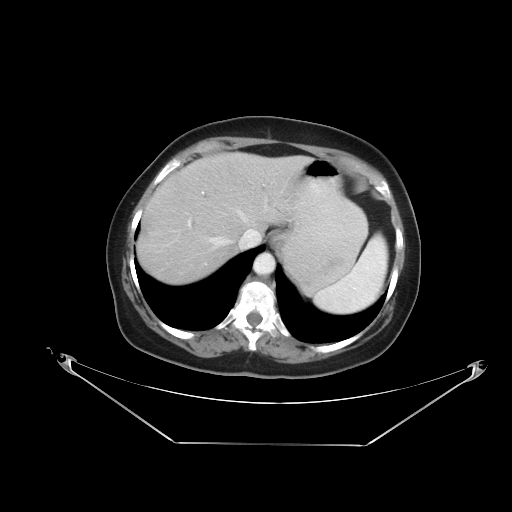

CT slice; Abdomen
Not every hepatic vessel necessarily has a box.
Hepatic vessel: [x1=188, y1=220, x2=190, y2=226], [x1=243, y1=224, x2=258, y2=245], [x1=209, y1=237, x2=230, y2=248], [x1=238, y1=210, x2=246, y2=221], [x1=264, y1=198, x2=267, y2=210].